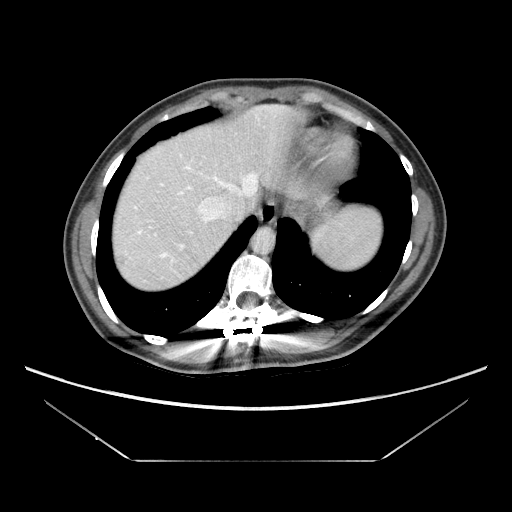 CT image
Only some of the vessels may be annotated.
5 hepatic vessel regions are located at [x1=179, y1=186, x2=192, y2=193], [x1=179, y1=153, x2=256, y2=195], [x1=196, y1=196, x2=234, y2=223], [x1=161, y1=252, x2=173, y2=260], [x1=181, y1=245, x2=182, y2=246].